FLAIR MR image.
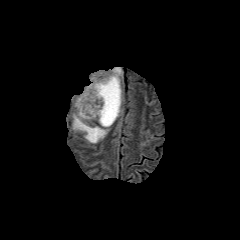
T1-weighted MRI.
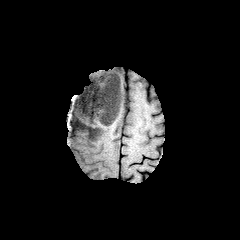
Post-contrast T1-weighted MR.
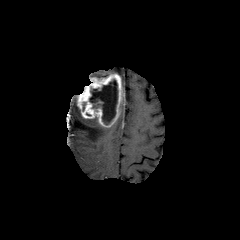
T2-weighted magnetic resonance.
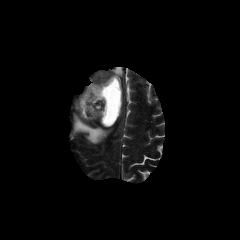
Image size 240x240
2 edema regions are bounded by rect(72, 103, 109, 144); rect(110, 67, 123, 77). The non-enhancing tumor core appears at rect(90, 80, 117, 124). The enhancing tumor lies within rect(76, 72, 122, 127).